Abdomen; CT slice; Slice 43/99; Image size 512x512 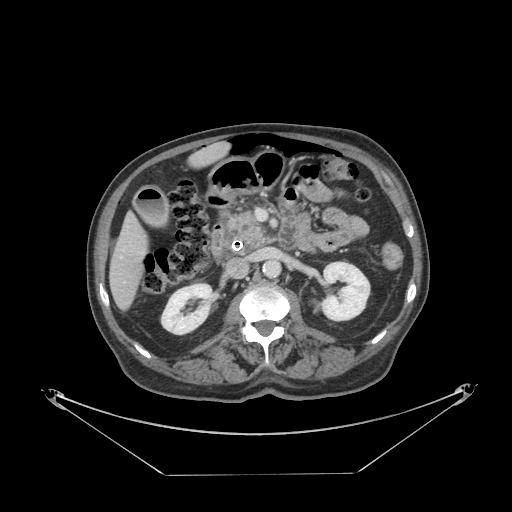 The pancreatic tumor lies within bbox=[242, 223, 249, 230]. The pancreas is located at bbox=[227, 212, 264, 253].